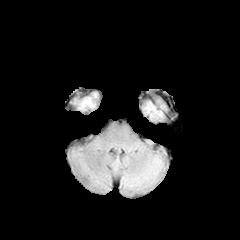
FLAIR magnetic resonance.
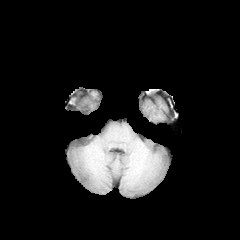
T1-weighted MRI of the same slice.
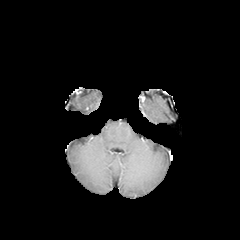
Same slice, post-contrast T1-weighted magnetic resonance.
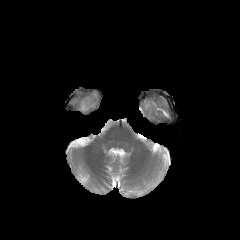
T2-weighted MR image of the same slice.
240x240 px
The edema appears at (79,97,94,110).